Thorax, CT scan slice
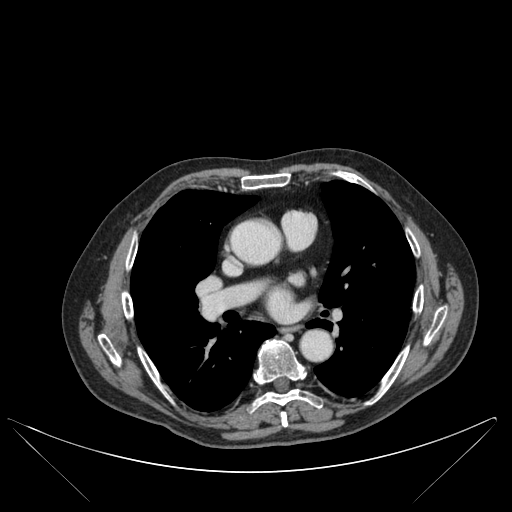
Lung: bounding box (306,318,331,330), (314,180,415,397), (130,190,275,411).
Bone: bounding box (366,346,408,404), (253,389,321,409), (424,307,446,344), (337,171,361,182), (241,173,290,189), (254,340,305,383), (138,348,163,390), (122,292,133,317), (98,334,120,365), (408,233,419,255), (281,412,287,426), (413,285,423,312), (126,239,136,268).